Image width 240 mm
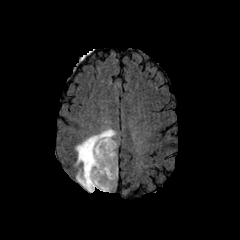
FLAIR MR image.
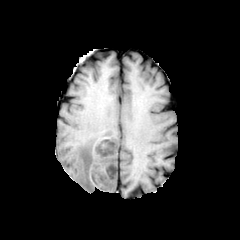
Same slice, T1-weighted MR.
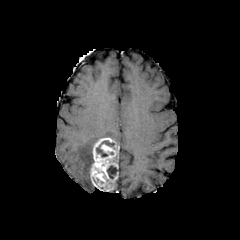
Post-contrast T1-weighted MR image of the same slice.
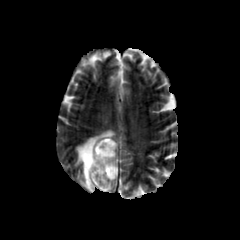
T2-weighted MRI.
Annotated regions:
- enhancing tumor: 89:137:117:191
- non-enhancing tumor core: 107:166:117:178
- edema: 75:128:115:192